240x240 px
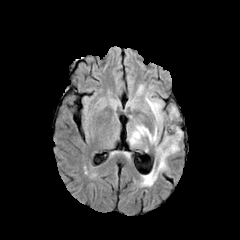
FLAIR MR image.
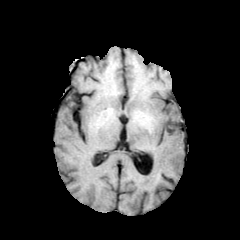
T1-weighted magnetic resonance of the same slice.
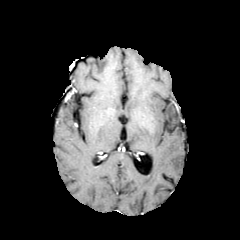
Same slice, post-contrast T1-weighted MRI.
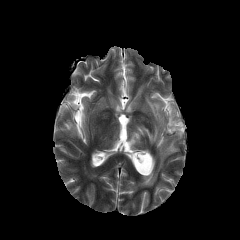
T2-weighted magnetic resonance.
edema:
  - [127, 93, 178, 148]
  - [139, 126, 182, 186]